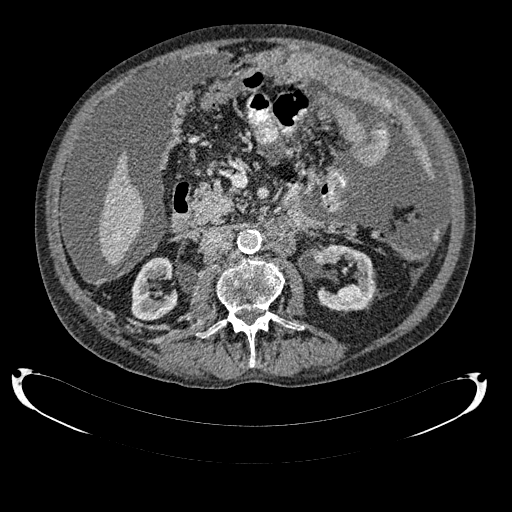

CT. <segmentation>
  <liver>(99, 152, 144, 264)</liver>
  <kidney>(132, 258, 176, 319), (314, 245, 374, 310)</kidney>
</segmentation>